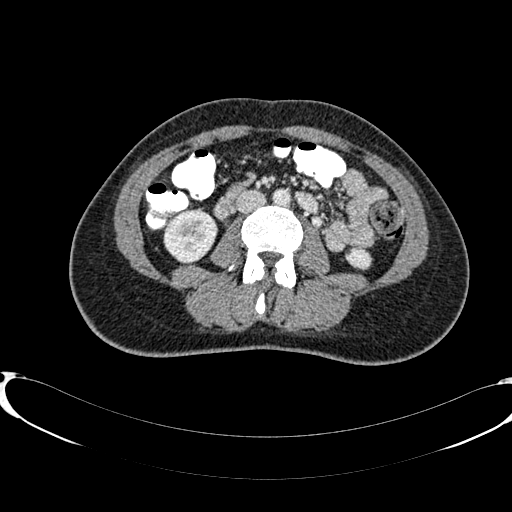 Abdomen, Computed tomography

2 kidney regions are bounded by [x1=165, y1=212, x2=215, y2=261], [x1=351, y1=251, x2=368, y2=265].